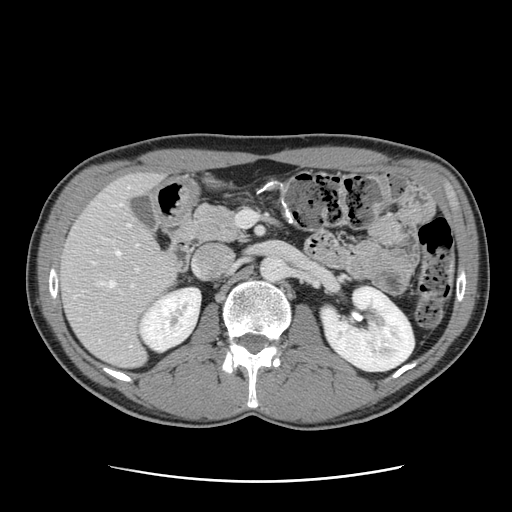
CT
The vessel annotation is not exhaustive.
<segmentation>
  <hepatic_vessel>box=[99, 281, 114, 286]; box=[135, 268, 137, 270]; box=[131, 284, 133, 285]; box=[119, 204, 121, 205]; box=[135, 245, 137, 246]; box=[127, 224, 129, 225]; box=[93, 262, 94, 263]; box=[116, 251, 119, 255]</hepatic_vessel>
</segmentation>